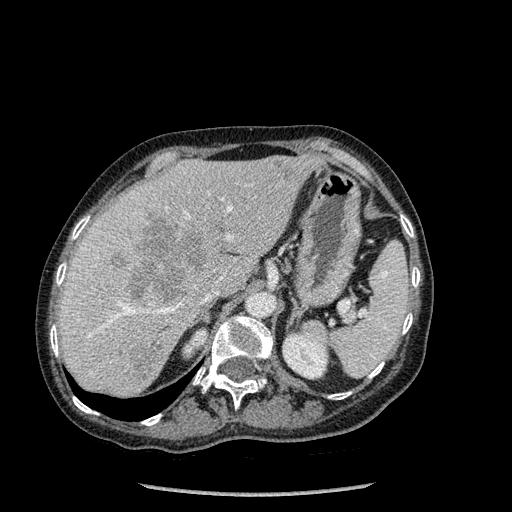

CT image. Liver.
Bone — l=400, t=214, r=413, b=237; l=193, t=316, r=272, b=409; l=328, t=391, r=351, b=399; l=73, t=396, r=98, b=414; l=72, t=216, r=89, b=239; l=411, t=267, r=420, b=287; l=50, t=325, r=58, b=356; l=401, t=313, r=412, b=334; l=141, t=414, r=161, b=425; l=368, t=362, r=384, b=378; l=56, t=262, r=66, b=285.
Kidney — l=185, t=331, r=206, b=353; l=283, t=331, r=326, b=378.
Liver — l=59, t=154, r=325, b=397.
Liver lesion — l=129, t=217, r=205, b=301; l=275, t=161, r=289, b=167; l=127, t=344, r=161, b=380; l=108, t=256, r=126, b=267; l=277, t=169, r=294, b=181.
Lung — l=69, t=372, r=192, b=420.